Slice index 57, Field of view 240x240 mm
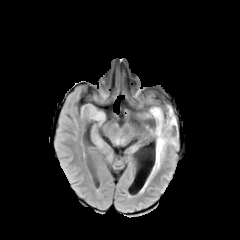
FLAIR MR.
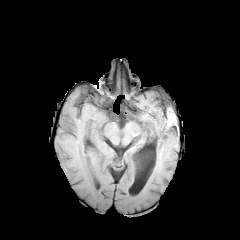
T1-weighted magnetic resonance.
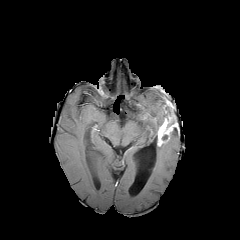
Post-contrast T1-weighted MR.
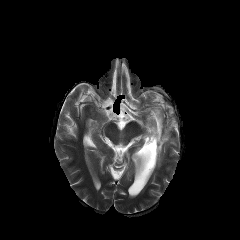
T2-weighted MR image.
The enhancing tumor is bounded by box=[156, 111, 177, 145]. The non-enhancing tumor core appears at box=[151, 104, 173, 149]. 2 edema regions are located at box=[152, 132, 177, 172]; box=[147, 105, 159, 117].